Slice index 70. Head. 240x240.
FLAIR MR image.
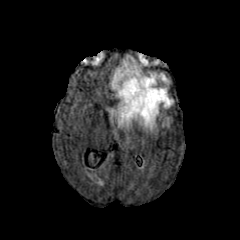
T1-weighted magnetic resonance.
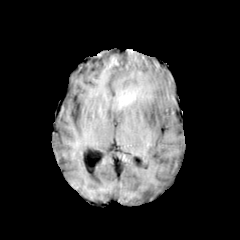
Post-contrast T1-weighted MRI.
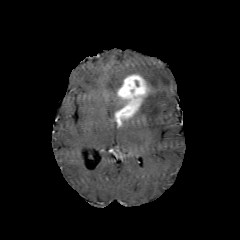
T2-weighted MR.
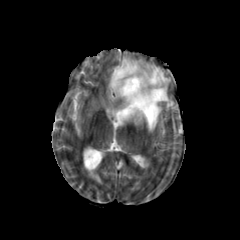
The edema lies within x1=110 y1=56 x2=173 y2=130. The enhancing tumor appears at x1=114 y1=73 x2=148 y2=127.